240x240, Head
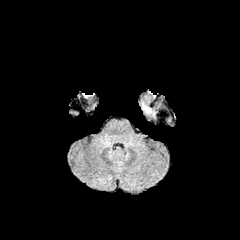
FLAIR magnetic resonance.
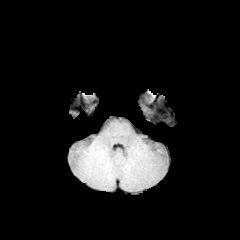
T1-weighted MR image of the same slice.
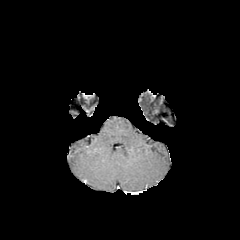
Post-contrast T1-weighted MR of the same slice.
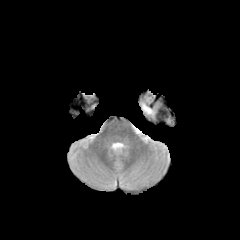
T2-weighted MRI.
Edema — [x1=142, y1=102, x2=154, y2=115].